Image size 37x50 | Slice index 25 | Hippocampus | MRI slice 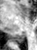 Posterior hippocampus: bounding box bbox=[14, 34, 24, 43].